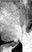
Image size 32x52; Medial temporal lobe; MR image
<segmentation>
  <posterior_hippocampus>x1=12 y1=43 x2=17 y2=46</posterior_hippocampus>
</segmentation>